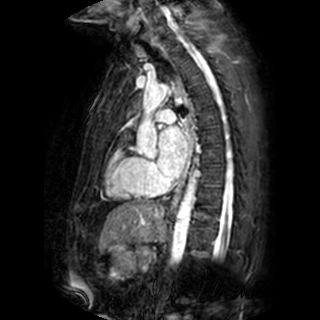 MR image.

left atrium: 158, 126, 186, 177